CT slice

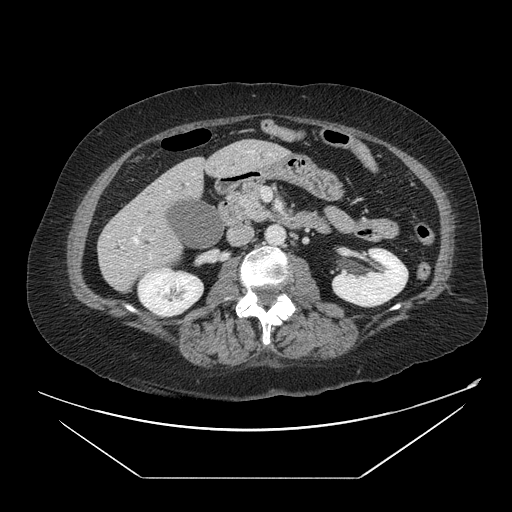
The pancreas is bounded by (left=230, top=183, right=274, bottom=222). The pancreatic tumor is located at (left=246, top=201, right=256, bottom=212).